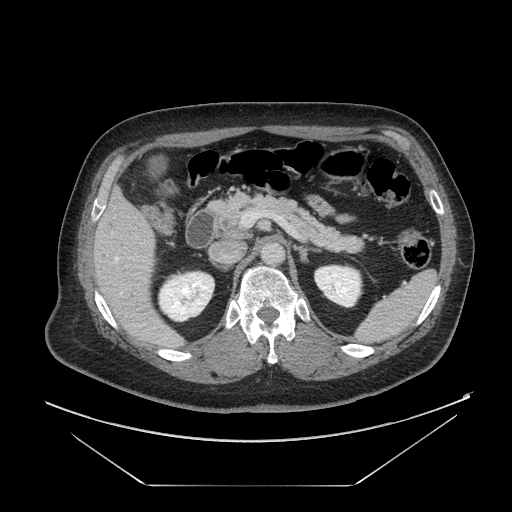 Computed tomography. pancreas:
  - [209, 193, 364, 254]